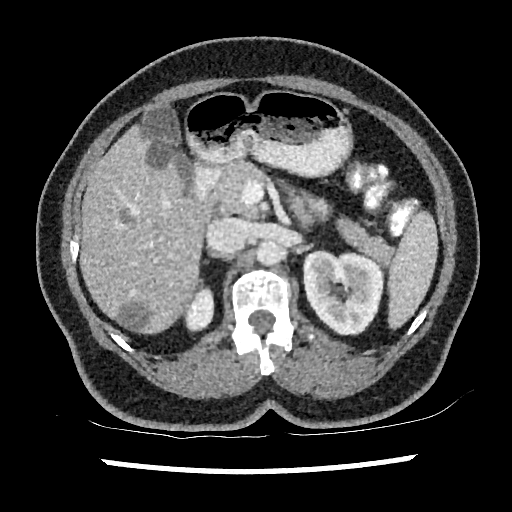 Abdomen, CT scan slice

2 kidney regions are located at 187, 290, 212, 329; 301, 252, 382, 334. The liver is located at 80, 127, 203, 332. 3 liver lesion regions are bounded by 146, 143, 170, 168; 116, 303, 147, 328; 121, 211, 133, 222.